Head, 240x240, Image width 240 mm, Slice 85 of 155
FLAIR MR image.
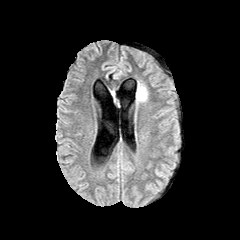
T1-weighted MRI.
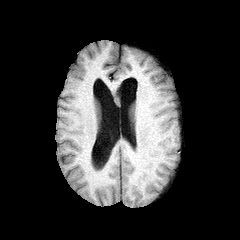
Post-contrast T1-weighted magnetic resonance.
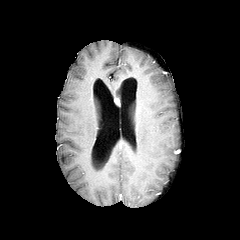
T2-weighted magnetic resonance.
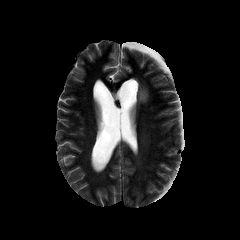
edema:
  - rect(136, 85, 147, 103)